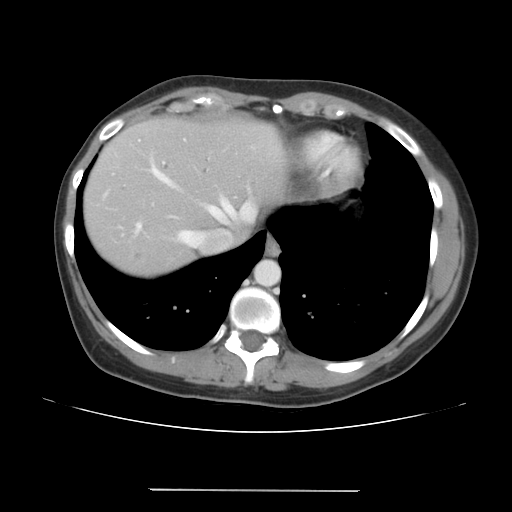

Liver, 512x512, Computed tomography
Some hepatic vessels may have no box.
<segmentation>
  <hepatic_vessel>174:229:230:248, 249:190:250:192, 200:193:255:224, 248:133:277:156, 134:221:142:235, 149:157:180:190</hepatic_vessel>
</segmentation>